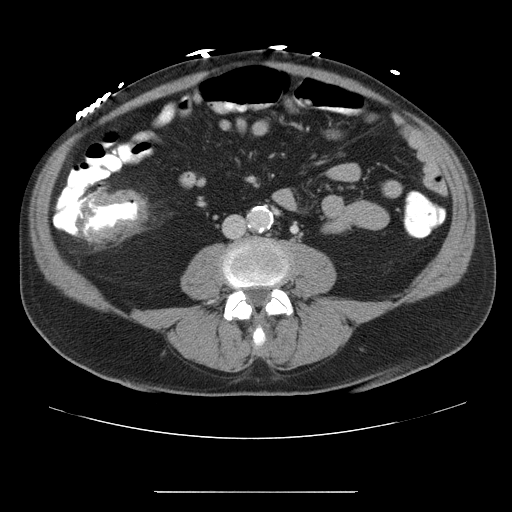 Image size 512x512; CT scan slice

colon_tumor:
  - <box>76,203,91,237</box>
  - <box>86,191,146,240</box>